Slice index 541 | 512x512 px | Computed tomography | Thorax 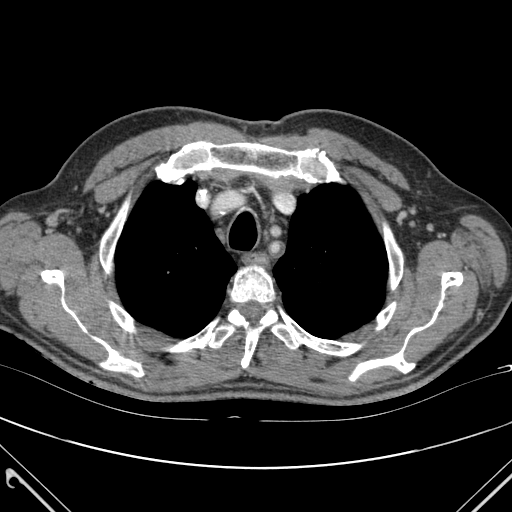

Annotated regions:
• bone: (left=100, top=202, right=127, bottom=272), (left=110, top=302, right=134, bottom=331), (left=384, top=226, right=402, bottom=289), (left=349, top=272, right=462, bottom=380), (left=93, top=337, right=143, bottom=376), (left=231, top=266, right=273, bottom=302), (left=169, top=310, right=277, bottom=367), (left=376, top=302, right=395, bottom=329), (left=156, top=141, right=340, bottom=184), (left=272, top=310, right=360, bottom=355), (left=41, top=270, right=86, bottom=332)
• lung: (left=273, top=183, right=387, bottom=338), (left=115, top=180, right=236, bottom=337)